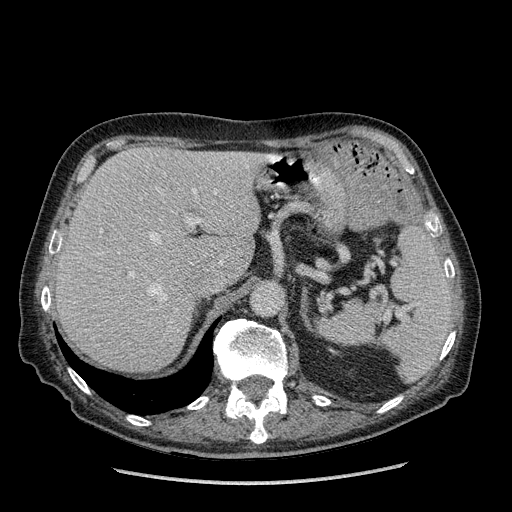

512x512 px, Computed tomography
The liver is bounded by [56, 147, 260, 372].